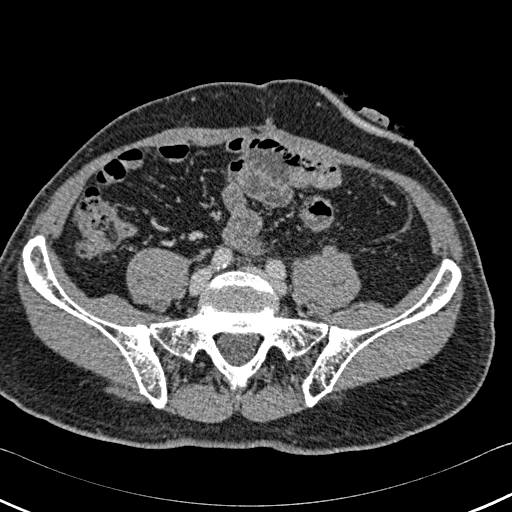

CT
Annotated regions:
* bone: <bbox>23, 236, 460, 407</bbox>